CT slice

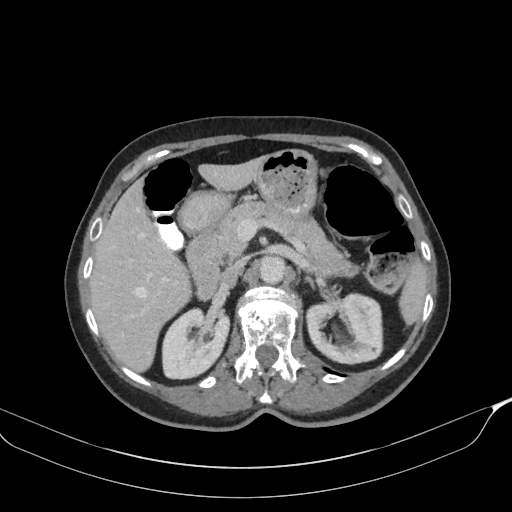 The pancreas is bounded by x1=216 y1=202 x2=347 y2=274. The pancreatic tumor lies within x1=344 y1=263 x2=360 y2=278.